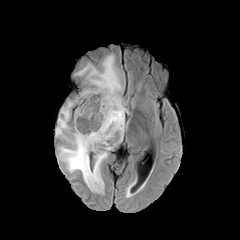
FLAIR MRI.
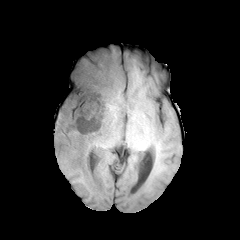
T1-weighted MRI of the same slice.
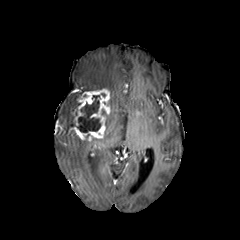
Post-contrast T1-weighted MRI.
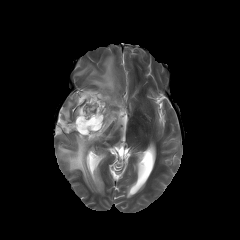
T2-weighted MRI.
Head.
Annotated regions:
• edema: (57,97,75,128), (55,55,127,190)
• enhancing tumor: (74,88,109,141)
• non-enhancing tumor core: (64,95,100,132)